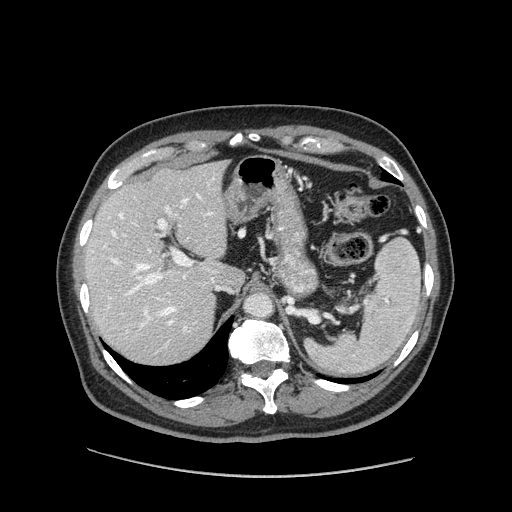
CT slice
Pancreas: bounding box <box>346,293,359,304</box>.